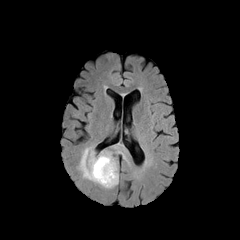
FLAIR MR.
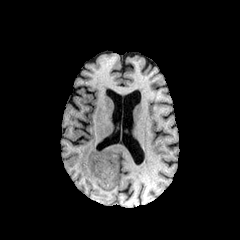
Same slice, T1-weighted magnetic resonance.
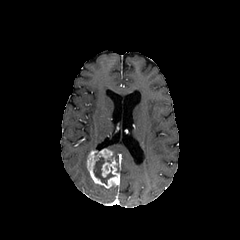
Post-contrast T1-weighted magnetic resonance.
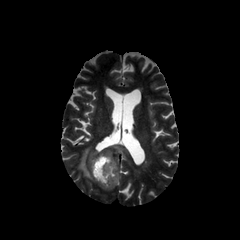
Same slice, T2-weighted magnetic resonance.
The enhancing tumor appears at {"x1": 87, "y1": 149, "x2": 120, "y2": 188}. The non-enhancing tumor core lies within {"x1": 93, "y1": 156, "x2": 115, "y2": 185}. 2 edema regions are bounded by {"x1": 77, "y1": 145, "x2": 95, "y2": 182}, {"x1": 111, "y1": 145, "x2": 128, "y2": 153}.